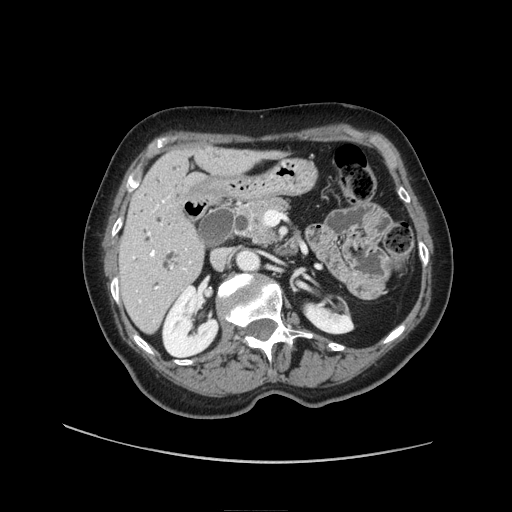 CT scan slice
The pancreatic tumor appears at x1=259, y1=230, x2=276, y2=244. The pancreas is bounded by x1=233, y1=198, x2=288, y2=244.